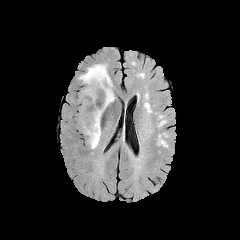
FLAIR MR.
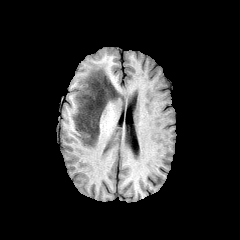
Same slice, T1-weighted MRI.
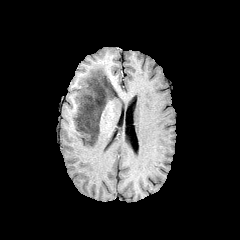
Post-contrast T1-weighted MR image.
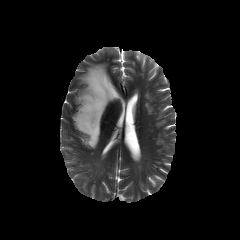
T2-weighted MR image of the same slice.
The non-enhancing tumor core lies within [x1=75, y1=64, x2=117, y2=144]. 3 edema regions appear at [x1=89, y1=65, x2=107, y2=75], [x1=88, y1=132, x2=101, y2=148], [x1=79, y1=76, x2=87, y2=93].